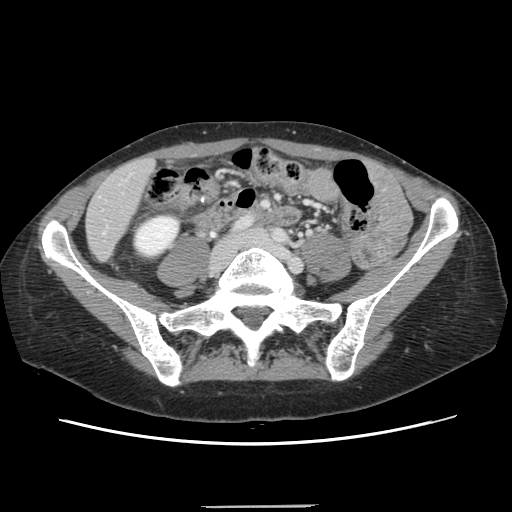

CT slice
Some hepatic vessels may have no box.
The hepatic vessel is at x1=102 y1=232 x2=104 y2=233.